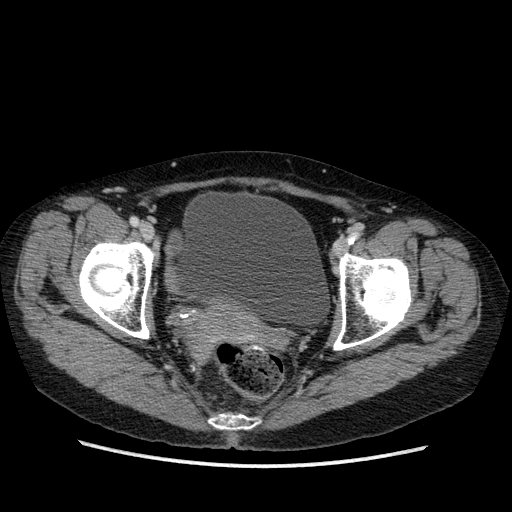
Lower abdomen. CT slice.

The urinary bladder is at (174, 190, 330, 326).